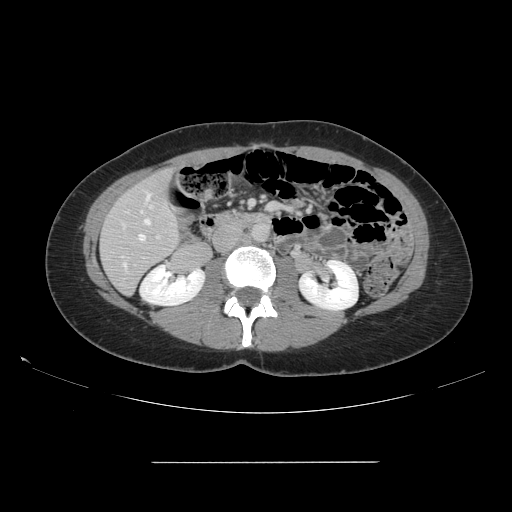 CT scan slice
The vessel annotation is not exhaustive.
Findings:
* hepatic vessel: 156,236,159,238; 139,234,145,240; 148,204,152,208; 124,263,127,273; 141,210,142,212; 145,191,150,201; 121,222,125,227; 121,256,124,258; 145,219,150,224